FLAIR MRI.
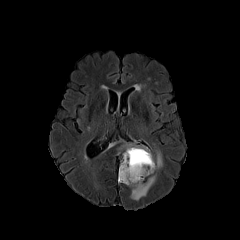
T1-weighted MRI.
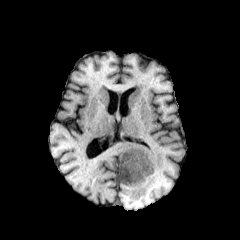
Post-contrast T1-weighted MRI.
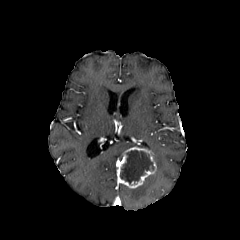
T2-weighted MR image.
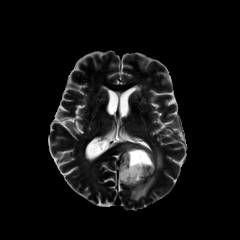
Edema: bbox=[131, 176, 155, 200]; bbox=[155, 150, 162, 168].
Non-enhancing tumor core: bbox=[120, 150, 154, 184].
Enhancing tumor: bbox=[117, 146, 157, 189].